Slice 29 of 48 | Computed tomography | Field of view 368x368 mm
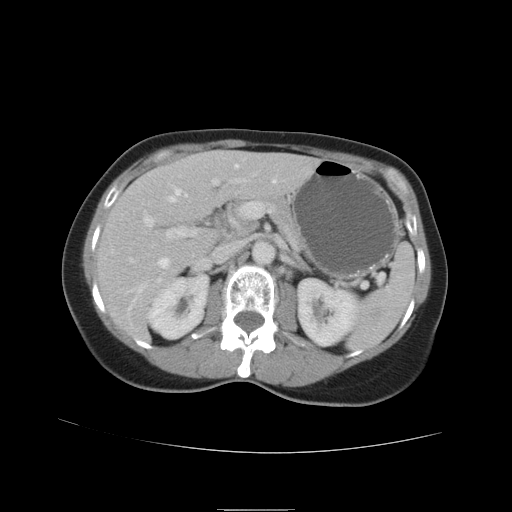 Pancreas — bbox(212, 193, 307, 253).